CT scan slice. Slice 361/811.

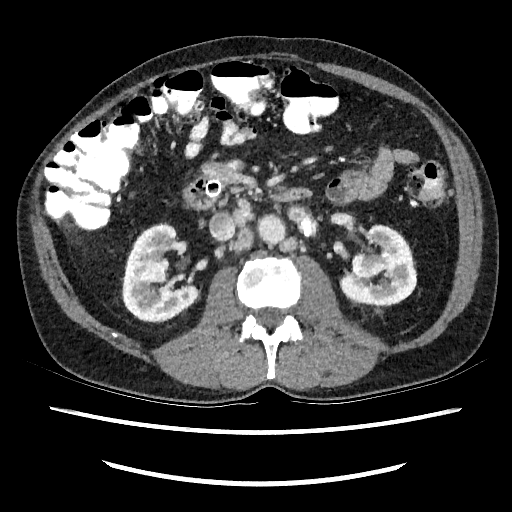
<segmentation>
  <kidney>box=[123, 225, 196, 322]; box=[342, 226, 415, 304]</kidney>
</segmentation>